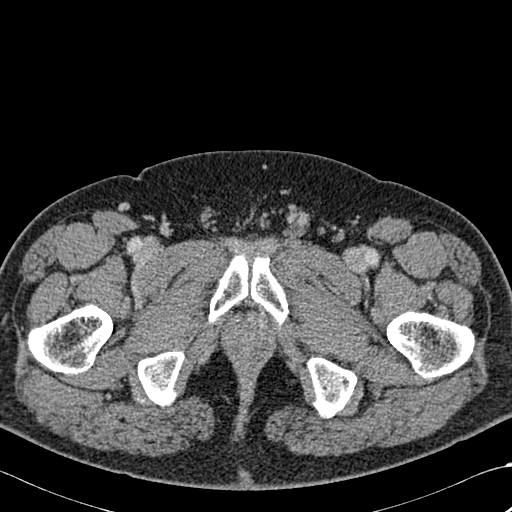 Computed tomography. 5 bone regions are located at l=28, t=305, r=112, b=373; l=138, t=351, r=184, b=406; l=209, t=255, r=287, b=324; l=307, t=357, r=356, b=417; l=387, t=312, r=474, b=377.